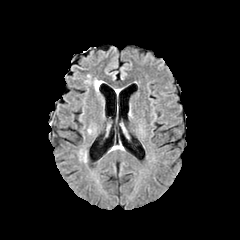
FLAIR MR image.
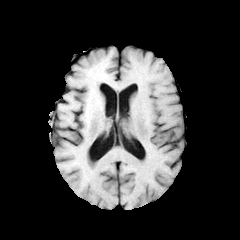
T1-weighted MRI of the same slice.
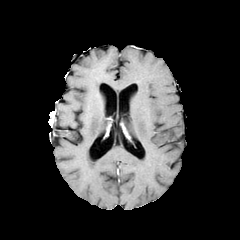
Post-contrast T1-weighted MRI.
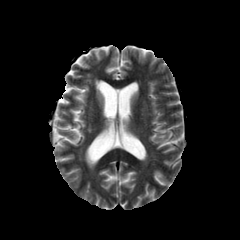
Same slice, T2-weighted MR.
Edema: (left=94, top=80, right=101, bottom=95).